FLAIR MRI.
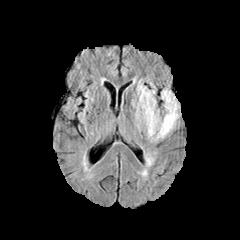
T1-weighted MR image.
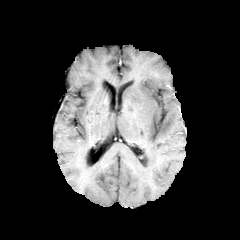
Post-contrast T1-weighted MR.
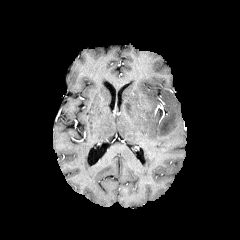
T2-weighted MRI.
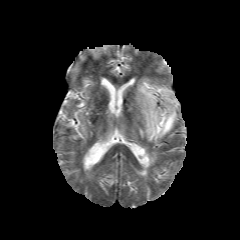
The edema lies within x1=135, y1=79, x2=179, y2=139.